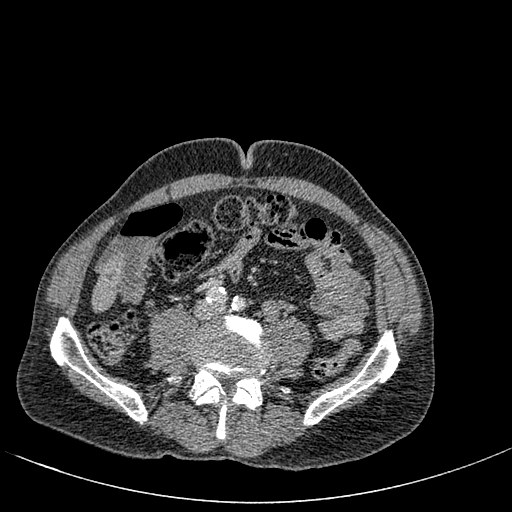
CT image | Abdomen | 512x512 px

liver:
  - (left=92, top=255, right=123, bottom=311)